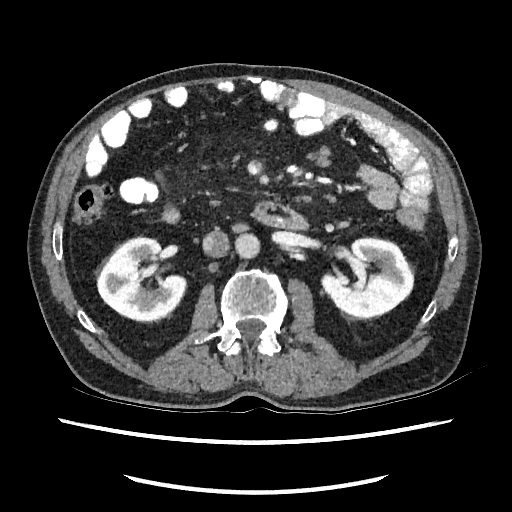
CT slice; Abdomen
<segmentation>
  <kidney><box>97,237,186,321</box>, <box>321,237,413,319</box></kidney>
</segmentation>